FLAIR magnetic resonance.
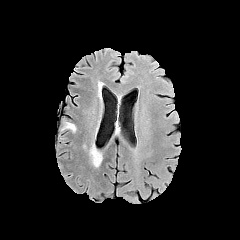
T1-weighted MR image.
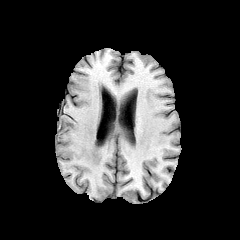
Post-contrast T1-weighted MR.
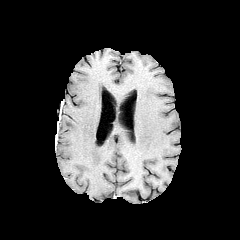
T2-weighted MR.
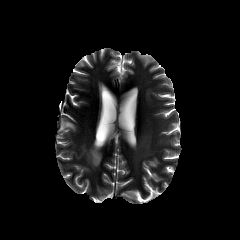
Edema at [x1=83, y1=142, x2=101, y2=166].